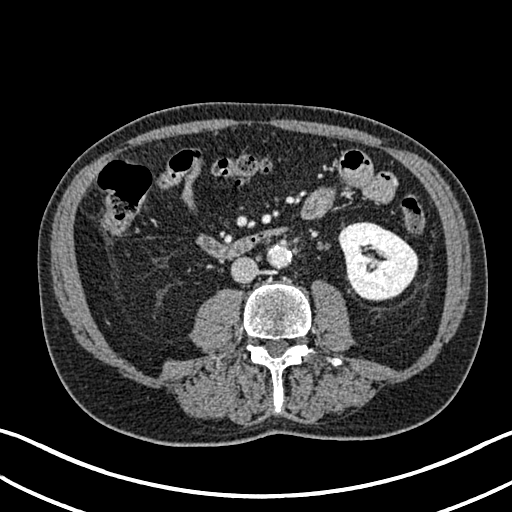 CT.

- kidney: box(339, 223, 417, 299)